Pelvis, Image size 512x512, CT image, Slice 86 of 771 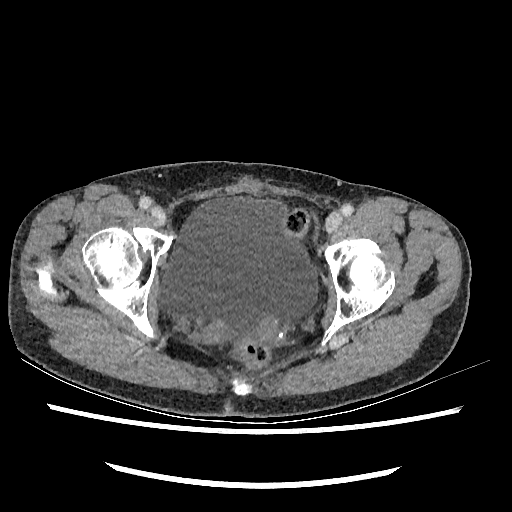

The urinary bladder is at x1=157 y1=196 x2=317 y2=341.